Field of view 240 mm wide, 1.00 mm slice spacing | Slice 106 of 155 | Head
FLAIR MRI.
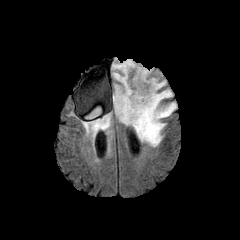
T1-weighted MR image.
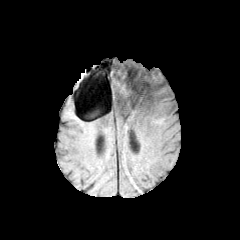
Post-contrast T1-weighted MR.
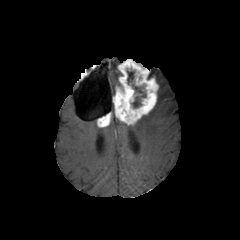
T2-weighted MRI.
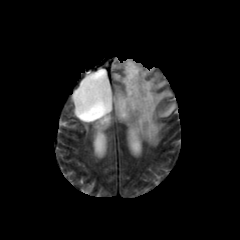
Enhancing tumor — region(113, 60, 157, 123); region(97, 112, 111, 127).
Non-enhancing tumor core — region(133, 96, 140, 107); region(127, 71, 133, 82).
Edema — region(133, 88, 177, 146); region(112, 62, 120, 81); region(156, 77, 165, 89); region(86, 107, 109, 133).